Thorax. CT slice.

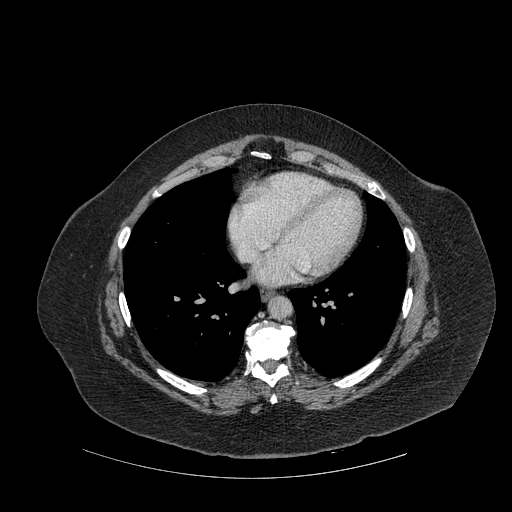 Lung: bounding box left=124, top=169, right=260, bottom=381; left=289, top=192, right=405, bottom=377.
Bone: bounding box left=334, top=359, right=380, bottom=387; left=252, top=152, right=269, bottom=158; left=402, top=288, right=412, bottom=317; left=119, top=293, right=130, bottom=325; left=245, top=321, right=294, bottom=386; left=118, top=227, right=129, bottom=248; left=404, top=228, right=414, bottom=251; left=157, top=369, right=206, bottom=394.